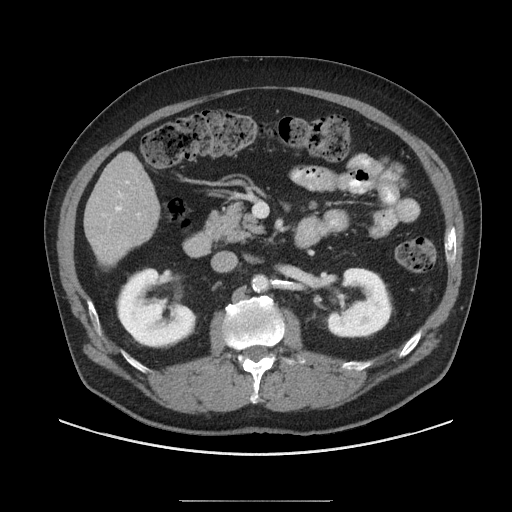

512x512. CT image. Abdomen.
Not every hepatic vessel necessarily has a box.
hepatic vessel: (left=116, top=206, right=120, bottom=209)